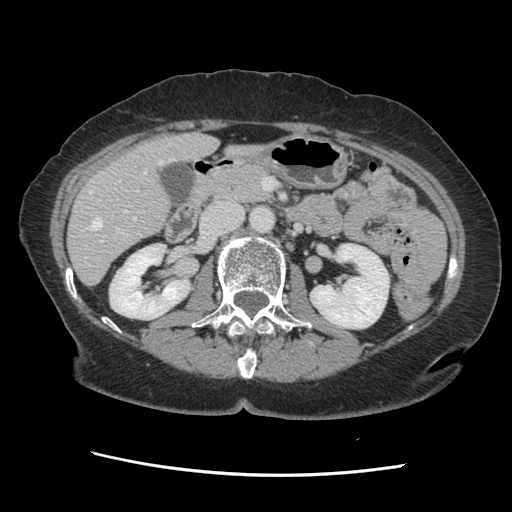

CT
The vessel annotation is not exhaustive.
Hepatic vessel at 119,180,120,181; 100,240,102,241; 159,160,162,164; 169,158,172,160; 87,218,101,229; 124,210,126,211; 133,217,135,219; 89,190,92,192; 144,171,146,173.